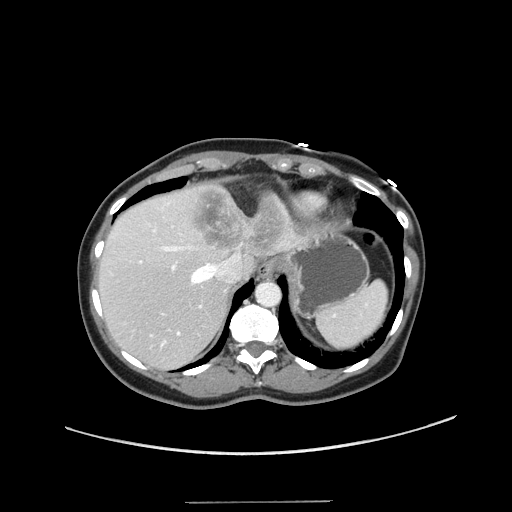
Computed tomography | Abdomen | 512x512 px
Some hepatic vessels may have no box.
liver_tumor:
  - bbox(191, 187, 287, 256)
hepatic_vessel:
  - bbox(162, 340, 165, 344)
  - bbox(191, 252, 240, 282)
  - bbox(172, 263, 176, 268)
  - bbox(154, 229, 156, 230)
  - bbox(165, 247, 169, 249)
  - bbox(177, 331, 179, 333)
  - bbox(139, 261, 141, 262)